240x240; Field of view 240 mm wide, 1.00 mm slice spacing; Head
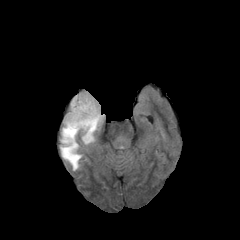
FLAIR magnetic resonance.
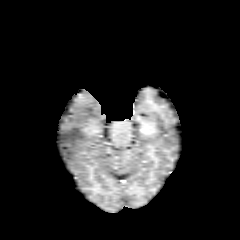
T1-weighted MR.
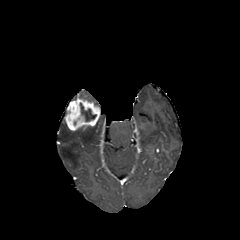
Post-contrast T1-weighted MR of the same slice.
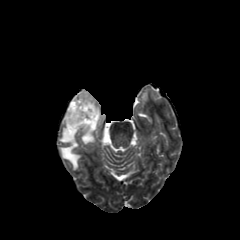
T2-weighted MR image.
The enhancing tumor is bounded by rect(63, 91, 100, 130). 2 edema regions appear at rect(81, 114, 104, 144); rect(60, 124, 82, 170). The non-enhancing tumor core is located at rect(81, 104, 96, 121).